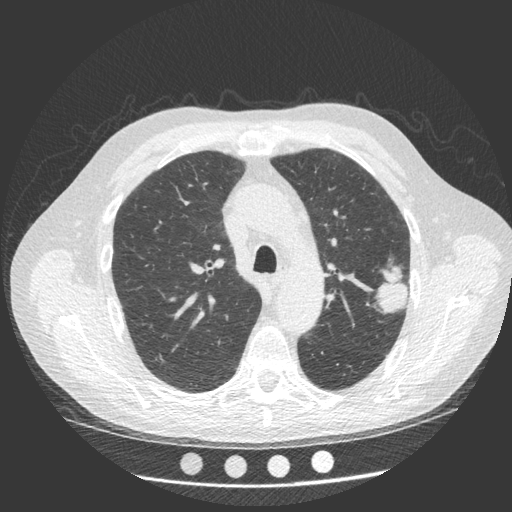

Computed tomography
<segmentation>
  <lung_tumor>(366,251,409,314)</lung_tumor>
</segmentation>